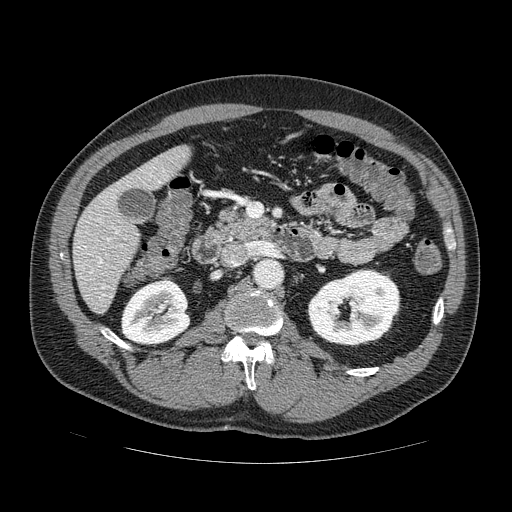 CT

Pancreas: 217,209,275,242.